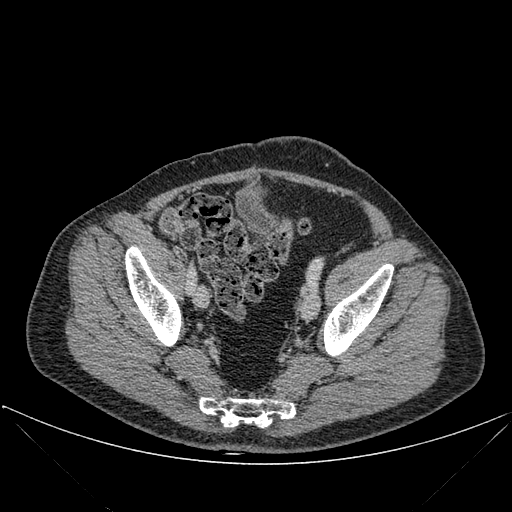
CT scan slice

3 bone regions appear at 125 246 180 345, 200 397 295 428, 324 264 393 355.